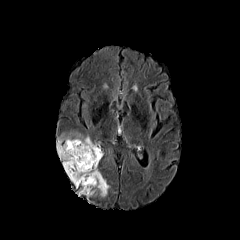
FLAIR MR.
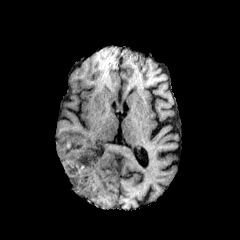
T1-weighted MR image.
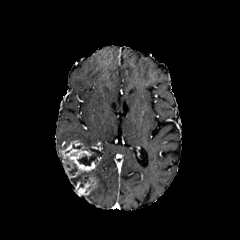
Same slice, post-contrast T1-weighted MRI.
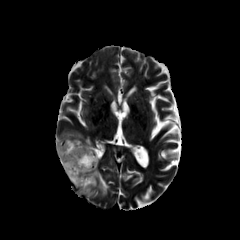
T2-weighted MR image.
Image size 240x240.
<segmentation>
  <edema>x1=58 y1=134 x2=96 y2=158, x1=71 y1=167 x2=110 y2=197</edema>
  <non-enhancing_tumor_core>x1=68 y1=161 x2=77 y2=176, x1=77 y1=149 x2=102 y2=166</non-enhancing_tumor_core>
  <enhancing_tumor>x1=79 y1=176 x2=97 y2=195, x1=61 y1=140 x2=98 y2=177</enhancing_tumor>
</segmentation>